Computed tomography | Slice 102/689 | Field of view 360x360 mm 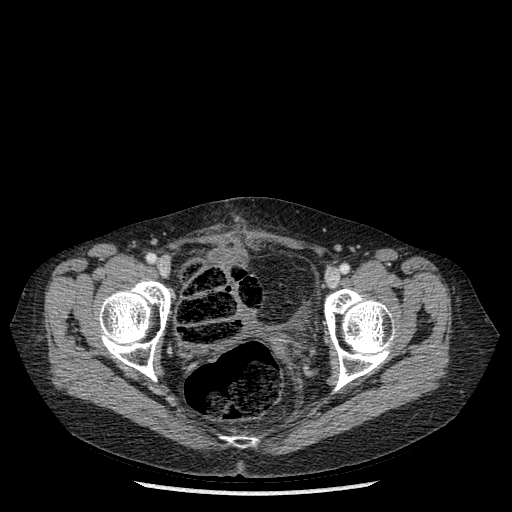 3 bone regions appear at 96:279:172:381, 221:436:258:447, 324:288:393:391.